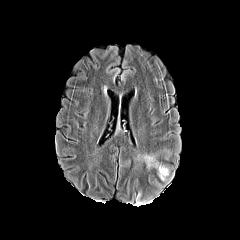
FLAIR MR.
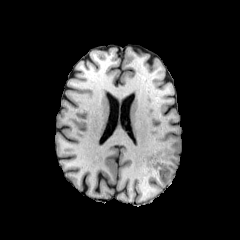
T1-weighted MRI.
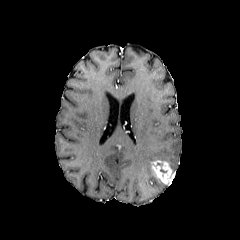
Post-contrast T1-weighted MR image.
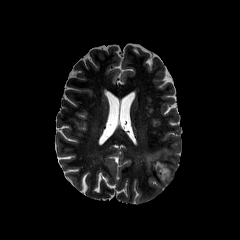
T2-weighted MR.
Head
The edema is located at left=142, top=151, right=159, bottom=169. The enhancing tumor lies within left=151, top=160, right=174, bottom=183.